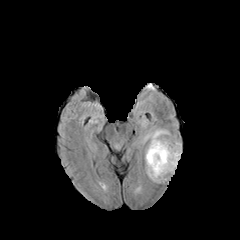
FLAIR MR.
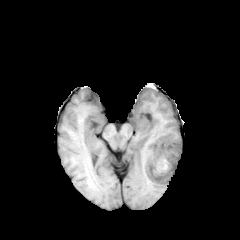
Same slice, T1-weighted MR image.
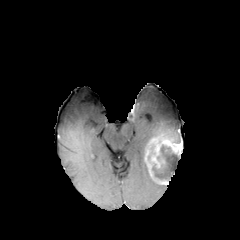
Post-contrast T1-weighted magnetic resonance.
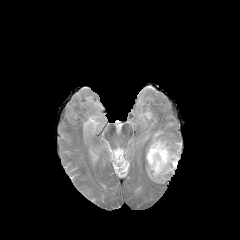
T2-weighted MR image.
240x240 px | Head
2 non-enhancing tumor core regions are bounded by x1=157 y1=137 x2=174 y2=143, x1=145 y1=142 x2=179 y2=185. 2 enhancing tumor regions are bounded by x1=161 y1=139 x2=182 y2=154, x1=151 y1=138 x2=160 y2=154. 2 edema regions appear at x1=141 y1=118 x2=149 y2=128, x1=134 y1=123 x2=180 y2=153.